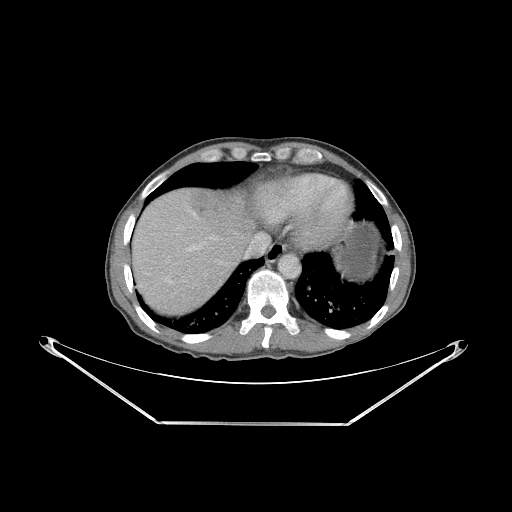
CT scan slice.

{"liver": ["box(133, 188, 253, 316)"], "lung": ["box(295, 255, 394, 328)", "box(147, 162, 255, 202)", "box(151, 258, 263, 333)", "box(344, 174, 393, 249)"], "bone": ["box(242, 270, 295, 347)", "box(124, 265, 132, 292)", "box(392, 225, 401, 250)", "box(368, 306, 387, 328)", "box(124, 215, 134, 244)", "box(390, 268, 398, 289)", "box(182, 334, 210, 342)", "box(142, 175, 161, 197)", "box(136, 306, 158, 332)", "box(368, 184, 386, 204)", "box(325, 329, 349, 339)", "box(253, 153, 268, 160)"]}